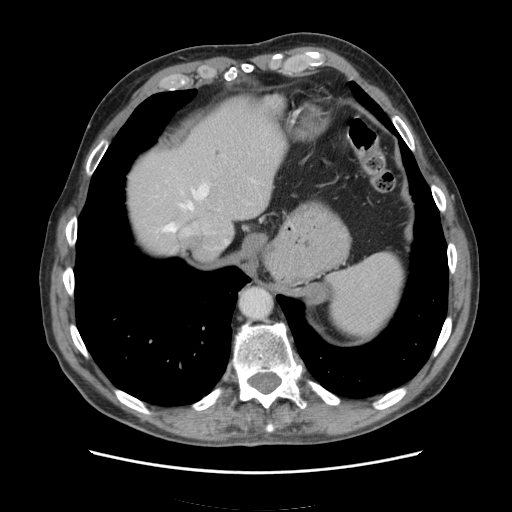 CT scan slice
The spleen is at <bbox>327, 252, 403, 337</bbox>.